Field of view 500 mm wide, 1.50 mm slice spacing; 512x512; CT
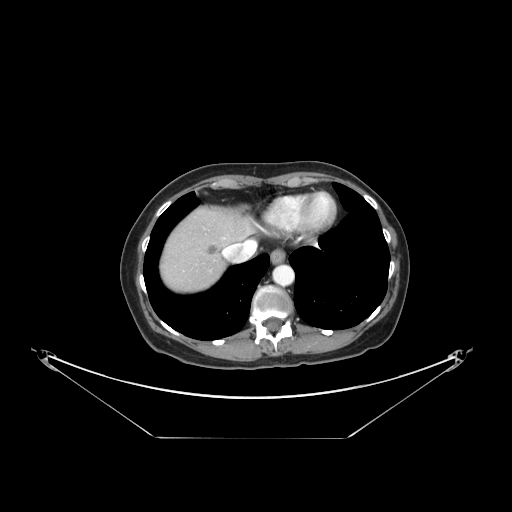 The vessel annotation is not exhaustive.
The liver tumor is bounded by [206, 245, 218, 256].